Image size 512x512. CT image. Image width 416 mm.
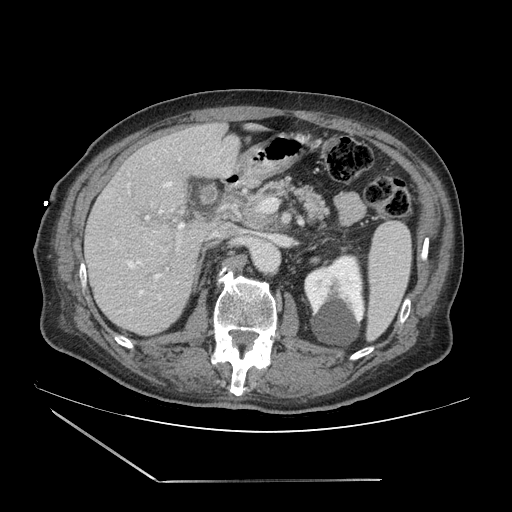
The pancreas is located at 254,177,329,223.